CT scan slice; Slice index 35; 512x512 px

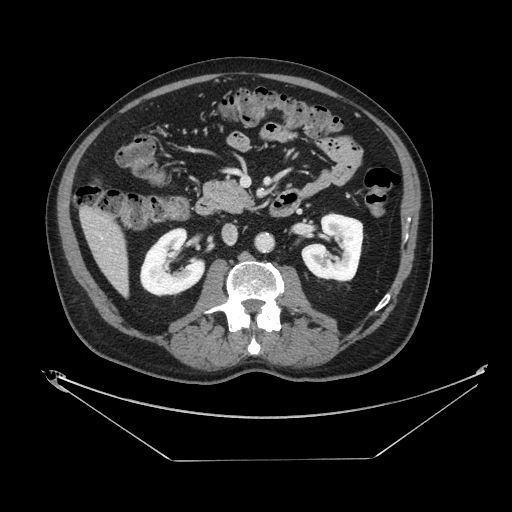

Pancreas: box(205, 180, 252, 213).